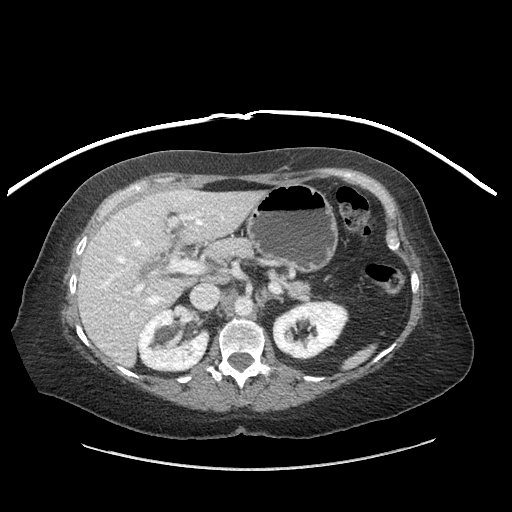 CT scan slice. {"pancreas": ["(x1=273, y1=273, x2=308, y2=298)"]}